Field of view 411x411 mm. CT slice. 512x512 px.
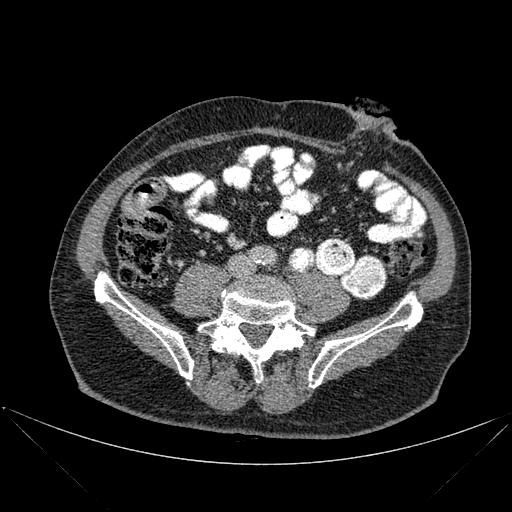
Segmented structures:
• bone: left=94, top=272, right=193, bottom=379; left=198, top=281, right=314, bottom=382; left=308, top=293, right=422, bottom=388